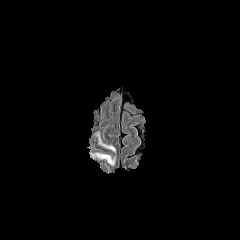
FLAIR magnetic resonance.
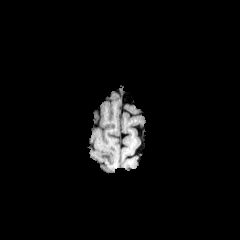
T1-weighted MR image.
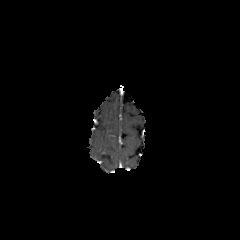
Post-contrast T1-weighted MR of the same slice.
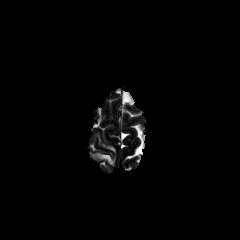
T2-weighted magnetic resonance.
Brain, 240x240 px
<segmentation>
  <edema>92,153,114,164</edema>
</segmentation>